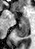 MR image; Hippocampus
Anterior hippocampus = [21,18,27,20].
Posterior hippocampus = [15,21,29,37].